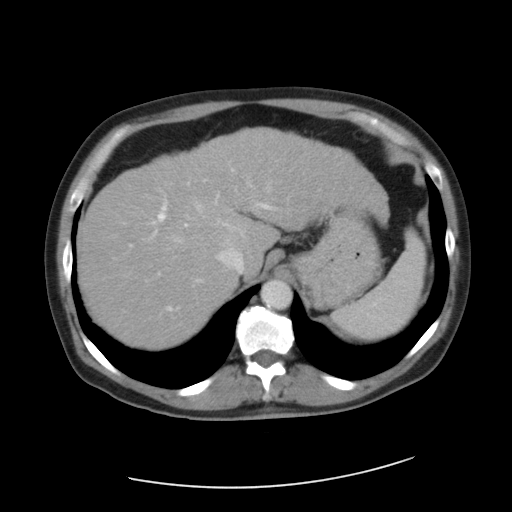 Abdomen, CT scan slice, 512x512 px
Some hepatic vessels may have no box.
Findings:
- hepatic vessel (largest 15 of 17): 255 203 272 209, 217 218 244 236, 223 240 231 247, 195 279 201 281, 152 230 156 237, 185 223 187 226, 231 168 234 171, 204 179 206 181, 167 306 171 310, 158 196 166 220, 149 221 156 224, 172 236 182 241, 214 193 219 203, 195 203 202 213, 234 187 235 190